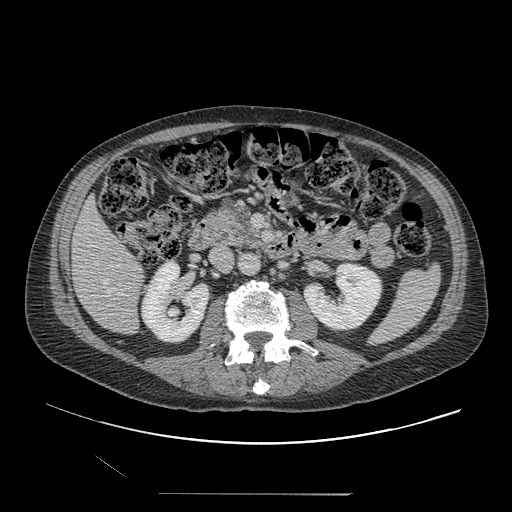
Abdomen | CT | Image size 512x512

Pancreas: bbox=[207, 199, 262, 252].